CT slice; Slice 85/144; Liver
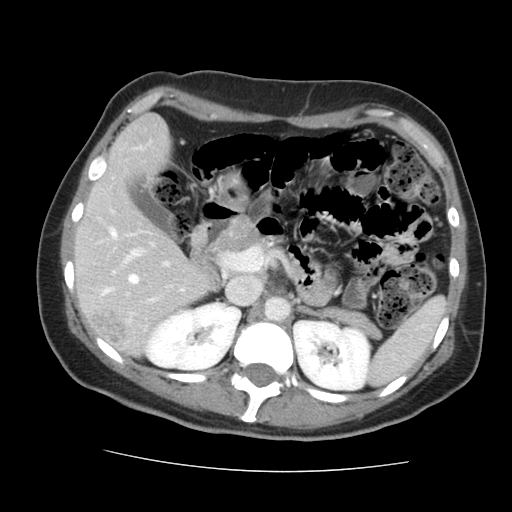

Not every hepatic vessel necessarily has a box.
Annotated regions:
* liver tumor: x1=92 y1=309 x2=125 y2=341
* hepatic vessel: x1=150 y1=299 x2=153 y2=300, x1=164 y1=263 x2=167 y2=265, x1=103 y1=289 x2=110 y2=293, x1=125 y1=250 x2=140 y2=261, x1=110 y1=229 x2=115 y2=237, x1=128 y1=275 x2=137 y2=283